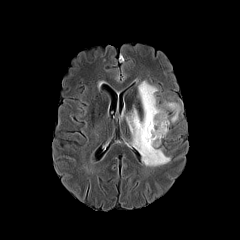
FLAIR magnetic resonance.
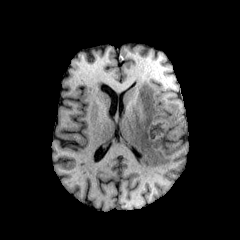
T1-weighted MR.
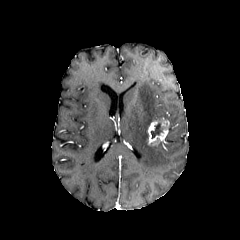
Post-contrast T1-weighted MRI.
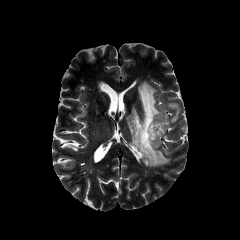
T2-weighted MR of the same slice.
Brain
The enhancing tumor is located at {"x1": 148, "y1": 117, "x2": 169, "y2": 146}. 2 non-enhancing tumor core regions are bounded by {"x1": 151, "y1": 122, "x2": 164, "y2": 138}, {"x1": 154, "y1": 105, "x2": 175, "y2": 121}. 2 edema regions are located at {"x1": 163, "y1": 102, "x2": 180, "y2": 123}, {"x1": 126, "y1": 81, "x2": 170, "y2": 167}.